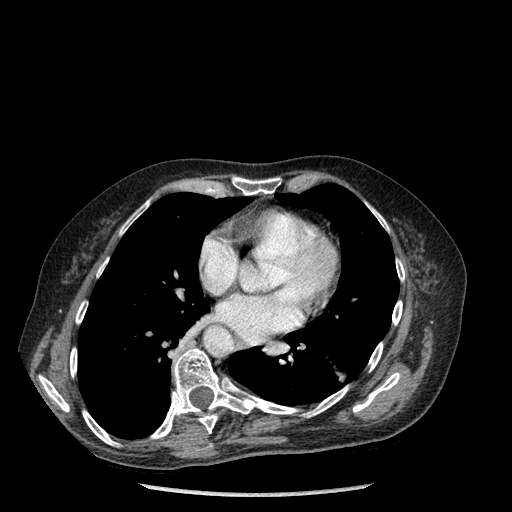

512x512. CT image. 14 bone regions are bounded by [392,301,402,325], [396,259,404,281], [298,386,348,417], [353,372,400,412], [70,348,76,377], [366,203,389,231], [82,410,119,446], [75,301,87,323], [232,177,281,195], [96,258,108,276], [368,342,382,371], [39,375,69,411], [119,199,150,234], [151,348,298,438]. 2 lung regions are located at [78,192,249,438], [229,183,399,405].